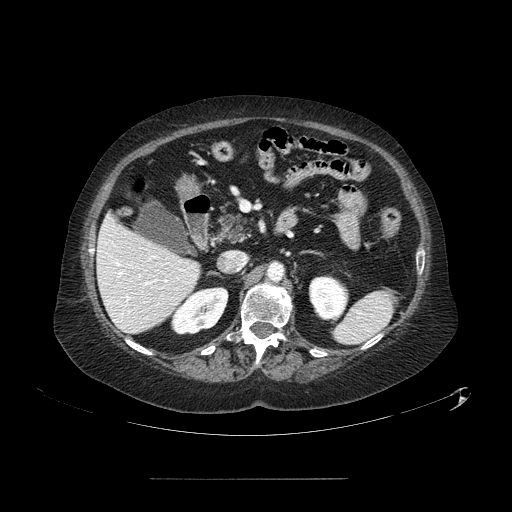

CT. The pancreas is bounded by box(220, 211, 246, 242).